FLAIR MR image.
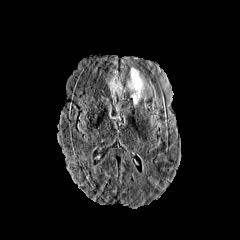
T1-weighted magnetic resonance.
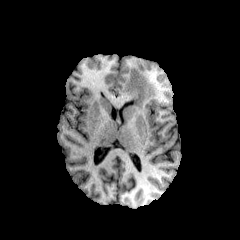
Post-contrast T1-weighted MR image.
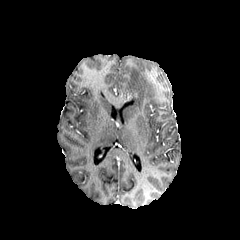
T2-weighted MR.
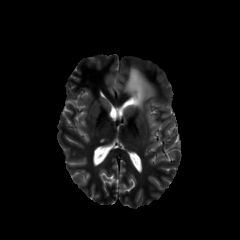
240x240 px
* edema: 128,69,149,106